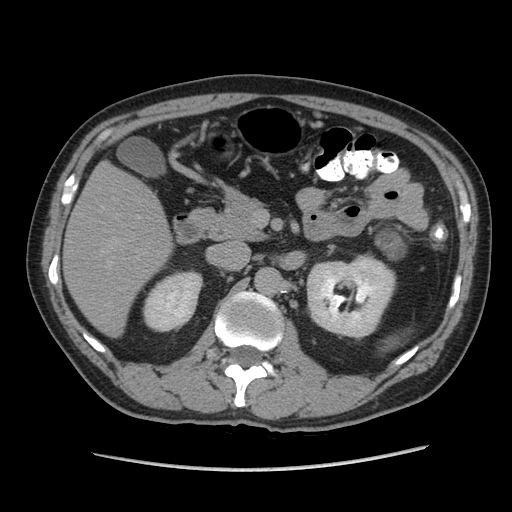 Computed tomography
The pancreas is located at left=208, top=192, right=267, bottom=242.